240x240; Head; Field of view 240 mm wide, 1.00 mm slice spacing
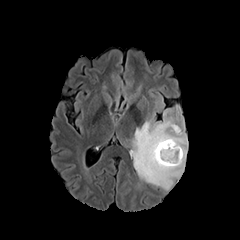
FLAIR MRI.
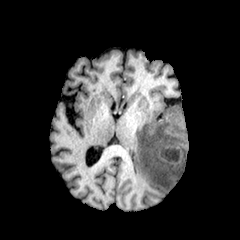
T1-weighted MR image.
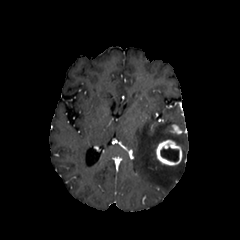
Same slice, post-contrast T1-weighted MR image.
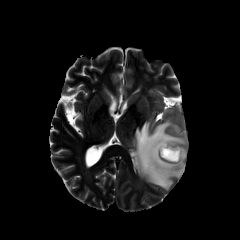
T2-weighted MR.
Enhancing tumor: bounding box l=171, t=124, r=182, b=133; l=156, t=139, r=182, b=165.
Edema: bounding box l=132, t=116, r=188, b=190.
Non-enhancing tumor core: bounding box l=160, t=147, r=179, b=162.